Image size 512x512, Slice 55/102, CT slice, Field of view 451 mm wide, 2.00 mm slice spacing

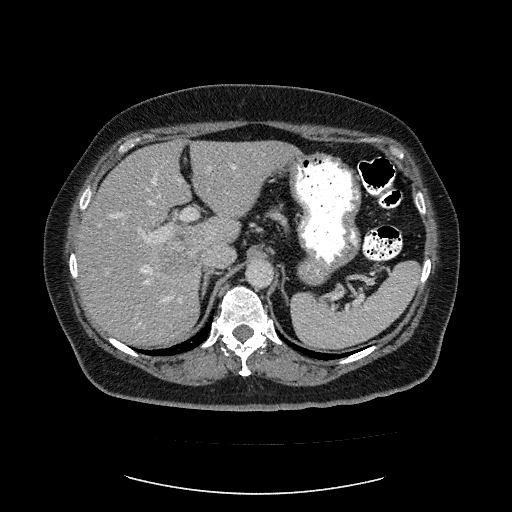

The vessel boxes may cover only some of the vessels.
The liver tumor is at (160, 228, 207, 275). The principal 15 hepatic vessel regions (of 16) are bounded by (139, 323, 144, 327), (179, 179, 181, 181), (208, 167, 211, 170), (148, 201, 154, 204), (147, 188, 150, 190), (164, 296, 170, 300), (109, 213, 123, 217), (141, 265, 152, 272), (179, 298, 181, 301), (175, 207, 199, 220), (232, 165, 235, 168), (138, 227, 169, 242), (152, 173, 156, 183), (146, 280, 149, 283), (105, 268, 109, 274).